Slice 641 of 689 | Thorax | Computed tomography | Field of view 360x360 mm | 512x512 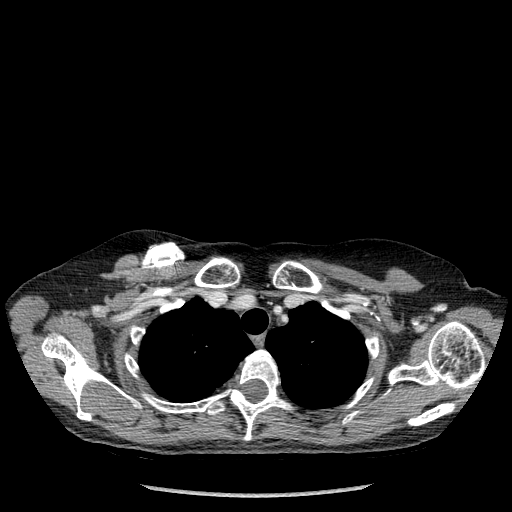 <segmentation>
  <lung>265,301,367,408; 139,297,268,402</lung>
  <bone>273,261,322,293; 365,335,379,358; 388,321,485,390; 408,403,455,425; 130,325,144,344; 342,411,360,423; 321,299,349,319; 194,258,239,288; 41,333,141,420; 124,353,138,377; 346,377,373,407; 155,298,184,312; 142,349,292,440</bone>
</segmentation>